Head | 240x240 px
FLAIR MR.
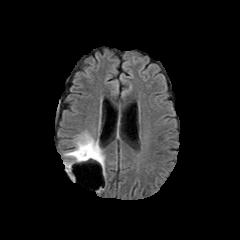
T1-weighted magnetic resonance.
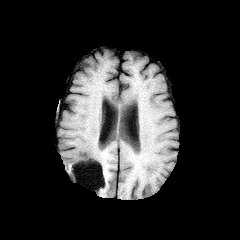
Post-contrast T1-weighted magnetic resonance.
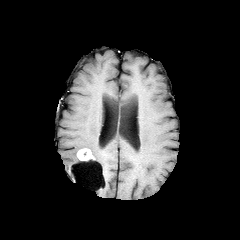
T2-weighted MR image.
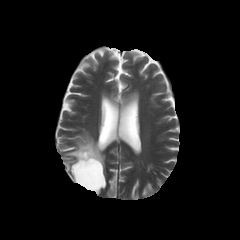
non-enhancing tumor core: (left=74, top=149, right=103, bottom=179) | edema: (left=64, top=130, right=105, bottom=179) | enhancing tumor: (left=77, top=148, right=95, bottom=160)